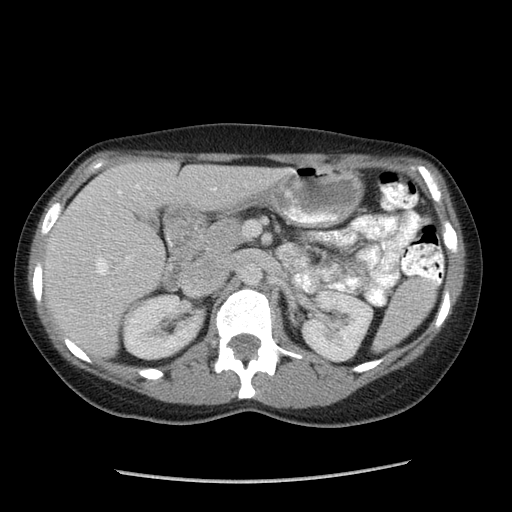 Computed tomography.
- spleen: <bbox>375, 278, 435, 348</bbox>